240x240; Field of view 240 mm wide, 1.00 mm slice spacing; Head
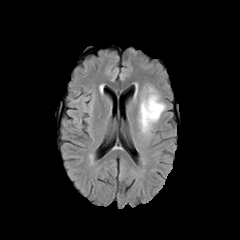
FLAIR MRI.
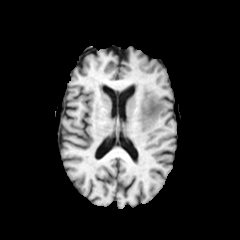
T1-weighted MR image.
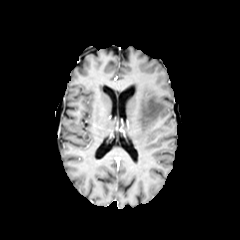
Same slice, post-contrast T1-weighted MRI.
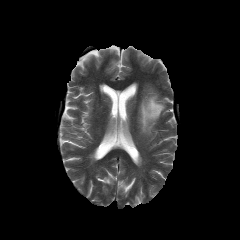
Same slice, T2-weighted MRI.
edema: region(139, 94, 165, 132)